FLAIR MR image.
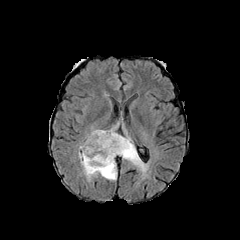
T1-weighted MR.
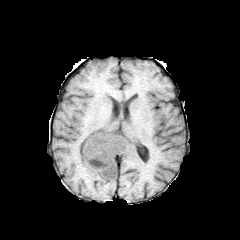
Post-contrast T1-weighted MR image.
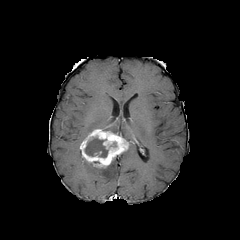
T2-weighted magnetic resonance.
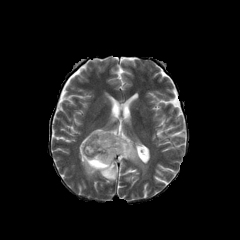
Non-enhancing tumor core at box=[85, 138, 107, 157].
Edema at box=[99, 117, 147, 171]; box=[78, 148, 117, 181].
Enhancing tumor at box=[79, 129, 130, 168].